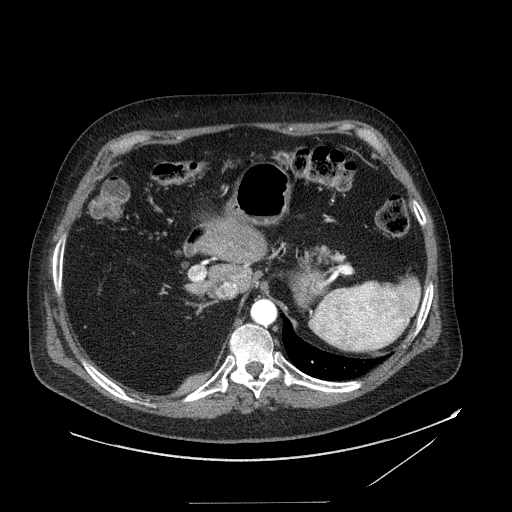

Abdomen. CT slice.

<segmentation>
  <pancreas>297:246:345:268</pancreas>
</segmentation>